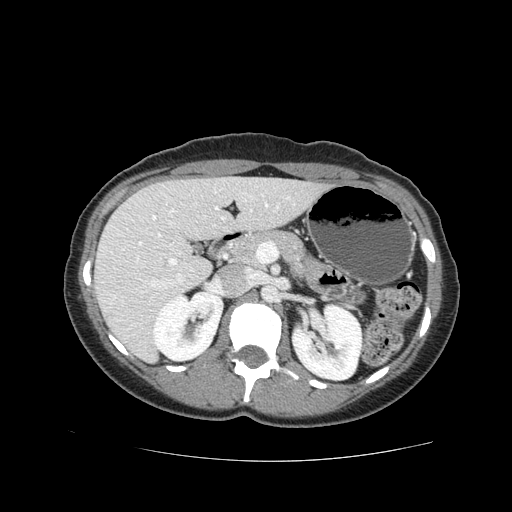

Image size 512x512 | CT
Segmented structures:
- pancreas: 230, 230, 303, 267